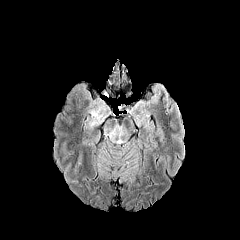
FLAIR MR.
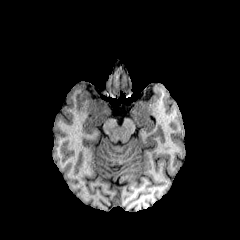
Same slice, T1-weighted MR image.
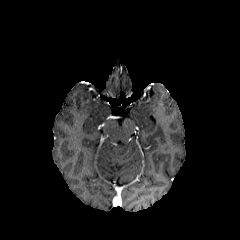
Post-contrast T1-weighted MRI of the same slice.
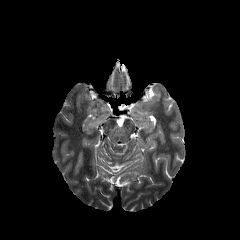
T2-weighted MR image.
Head.
Edema = (x1=91, y1=111, x2=101, y2=119).